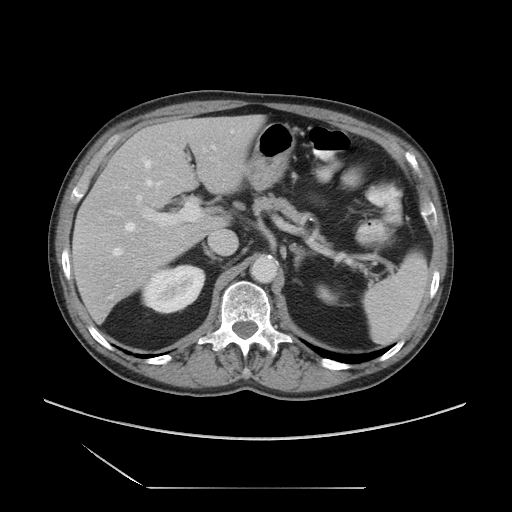 CT slice | 512x512 px | Abdomen

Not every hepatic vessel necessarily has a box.
Hepatic vessel: bounding box bbox(181, 202, 200, 221); bbox(136, 264, 137, 266); bbox(146, 180, 151, 185); bbox(156, 181, 161, 186); bbox(212, 231, 234, 238); bbox(188, 132, 190, 133); bbox(137, 195, 141, 204); bbox(114, 248, 122, 255); bbox(231, 129, 232, 132); bbox(143, 208, 176, 226); bbox(142, 157, 150, 167); bbox(125, 222, 134, 231); bbox(109, 296, 112, 297); bbox(212, 146, 215, 149).